Image size 512x512, Image width 381 mm, CT scan slice 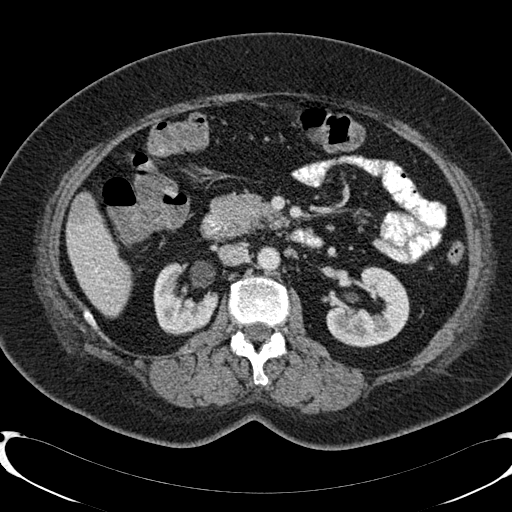 Annotated regions:
• kidney: (x1=323, y1=267, x2=408, y2=346), (x1=154, y1=262, x2=216, y2=333)
• liver lesion: (x1=69, y1=194, x2=98, y2=223)
• liver: (x1=65, y1=216, x2=130, y2=314)